Slice 53 of 131 | 512x512 | Image width 498 mm | Abdomen | CT

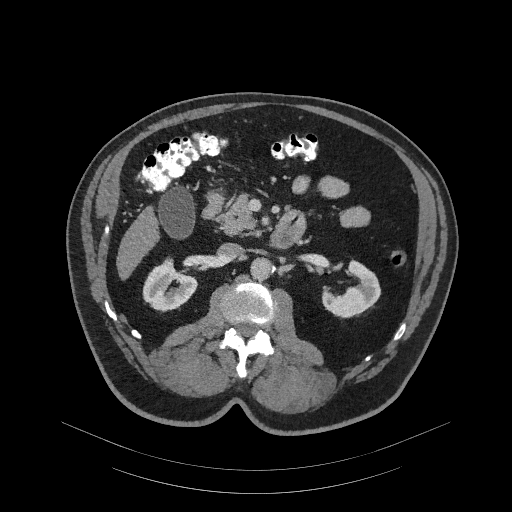

Findings:
* pancreas: [218, 194, 255, 230]